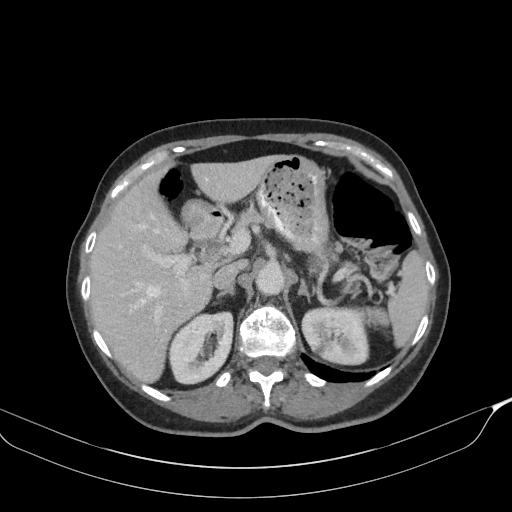 Abdomen. CT.
Findings:
- pancreas: [x1=235, y1=210, x2=263, y2=229]